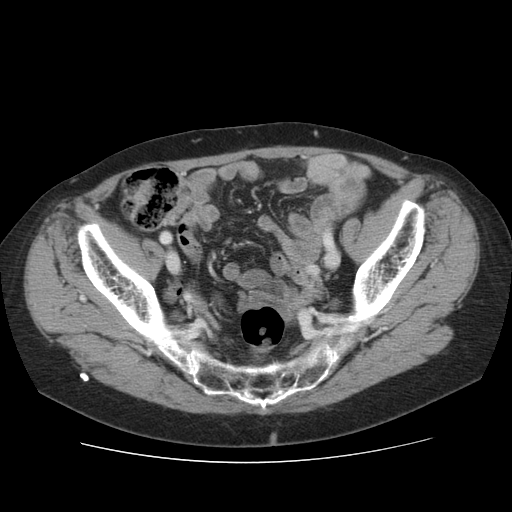
CT scan slice
* bone: box(76, 198, 427, 412)